Slice index 75, Head
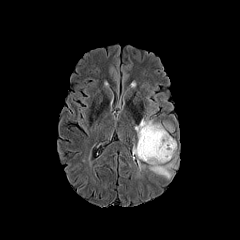
FLAIR magnetic resonance.
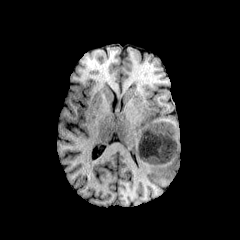
Same slice, T1-weighted MR.
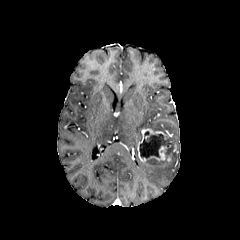
Post-contrast T1-weighted MRI of the same slice.
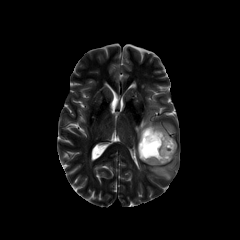
T2-weighted MR image.
2 enhancing tumor regions are located at bbox(149, 145, 168, 160); bbox(137, 128, 169, 160). 3 edema regions appear at bbox(146, 159, 172, 178); bbox(135, 148, 145, 170); bbox(135, 108, 165, 140). The non-enhancing tumor core is located at bbox(139, 133, 174, 159).